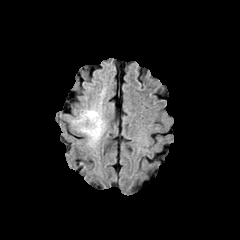
FLAIR MR image.
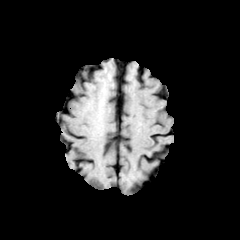
Same slice, T1-weighted MR image.
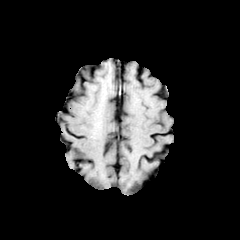
Post-contrast T1-weighted MR of the same slice.
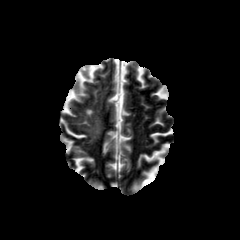
Same slice, T2-weighted MR image.
Head
edema:
  - x1=83 y1=109 x2=102 y2=141